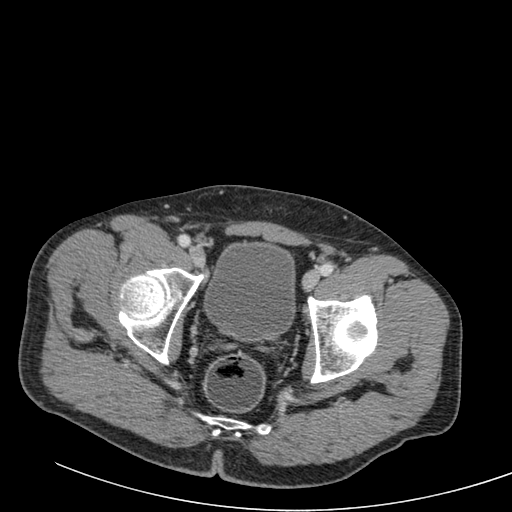 CT slice; Image size 512x512

Urinary bladder: region(204, 242, 295, 342).